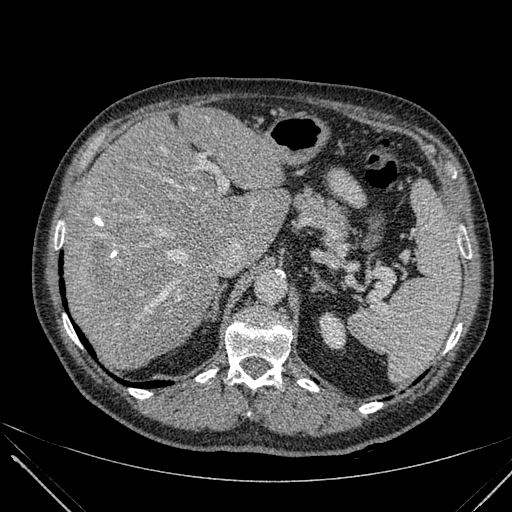 CT
focal_liver_lesion:
  - [91,241,129,300]
liver:
  - [64,108,288,369]
kidney:
  - [321,314,344,347]